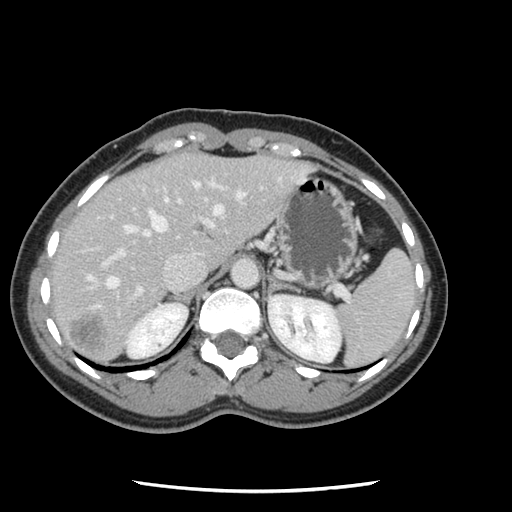 Liver, Computed tomography
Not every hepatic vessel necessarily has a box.
hepatic vessel: rect(86, 275, 93, 279); rect(141, 230, 148, 235); rect(236, 190, 243, 197); rect(149, 210, 166, 231); rect(204, 219, 212, 226); rect(164, 194, 167, 200); rect(135, 287, 141, 294); rect(177, 199, 179, 201); rect(213, 205, 222, 213); rect(103, 276, 117, 287); rect(122, 224, 136, 231); rect(194, 181, 199, 186); rect(209, 181, 221, 187); rect(103, 249, 123, 263) | liver tumor: rect(71, 317, 104, 349)